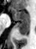 Hippocampus. MRI slice.
Anterior hippocampus: region(12, 8, 29, 19).
Posterior hippocampus: region(15, 20, 29, 35).